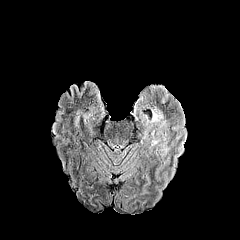
FLAIR MRI.
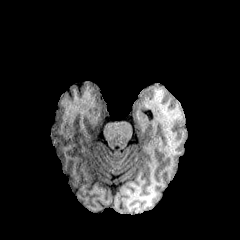
T1-weighted magnetic resonance.
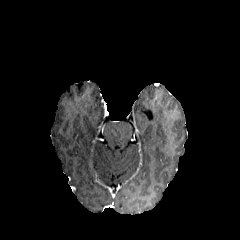
Post-contrast T1-weighted MR image of the same slice.
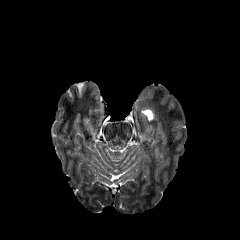
T2-weighted magnetic resonance.
Head
The edema appears at 151:110:168:131.